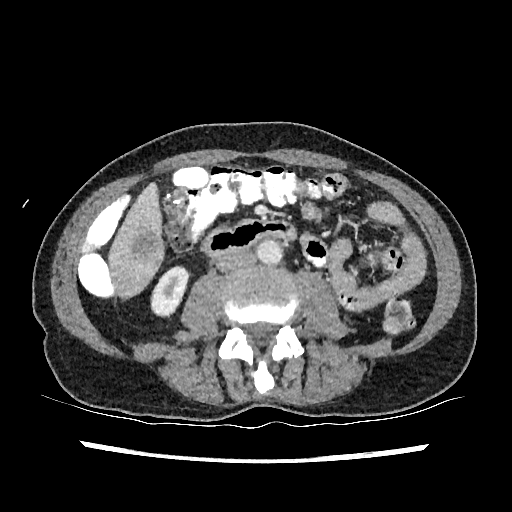

Image size 512x512. Liver. Computed tomography.

The liver lesion lies within 132:234:158:256. The kidney is located at 152:267:187:314. The liver is at 109:183:163:297.